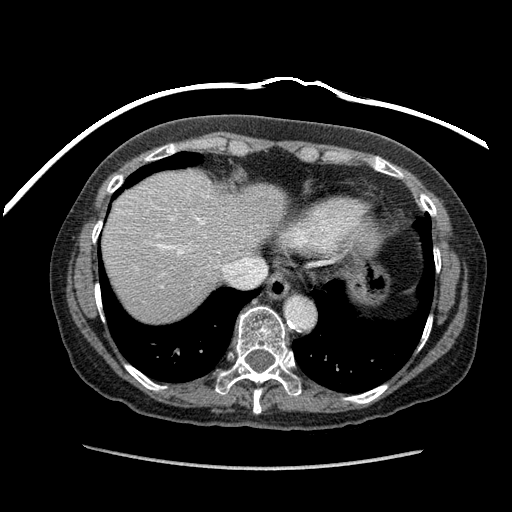
CT slice. Liver.

Liver = 104:169:287:324.